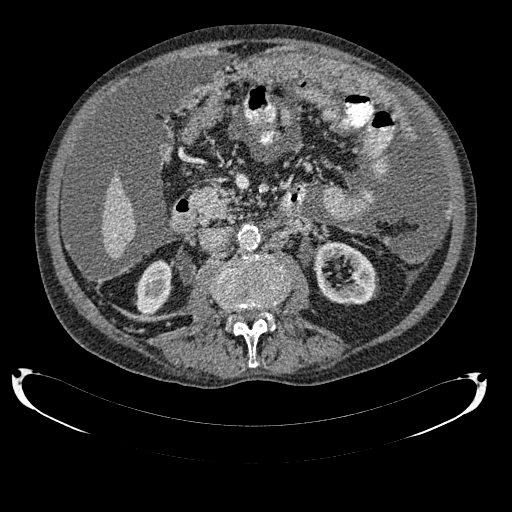

Abdomen. CT scan slice. Image size 512x512. kidney:
  - bbox=[137, 260, 170, 314]
  - bbox=[315, 242, 375, 303]
liver:
  - bbox=[102, 173, 135, 259]